Computed tomography
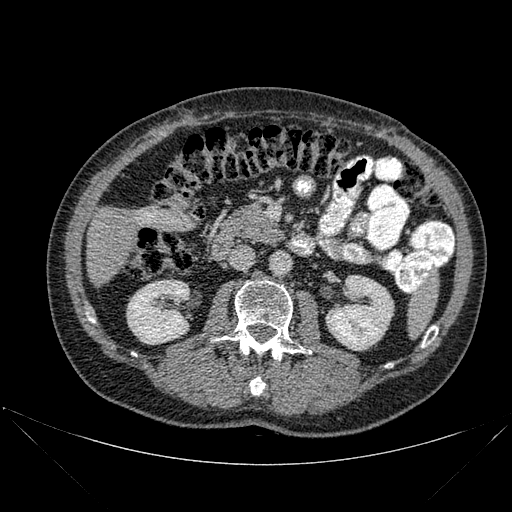

{"kidney": ["l=326, t=276, r=393, b=350", "l=127, t=280, r=188, b=344"], "bone": ["l=215, t=280, r=311, b=360", "l=250, t=377, r=265, b=394", "l=422, t=326, r=437, b=347"], "liver": ["l=86, t=207, r=137, b=285"]}